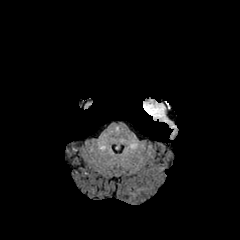
FLAIR MR.
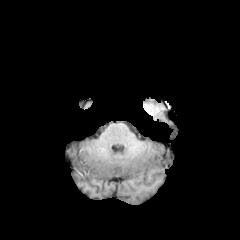
T1-weighted magnetic resonance.
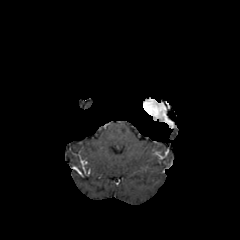
Post-contrast T1-weighted magnetic resonance of the same slice.
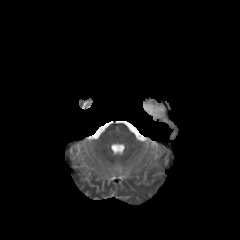
Same slice, T2-weighted magnetic resonance.
Head
enhancing tumor: rect(143, 99, 172, 127)